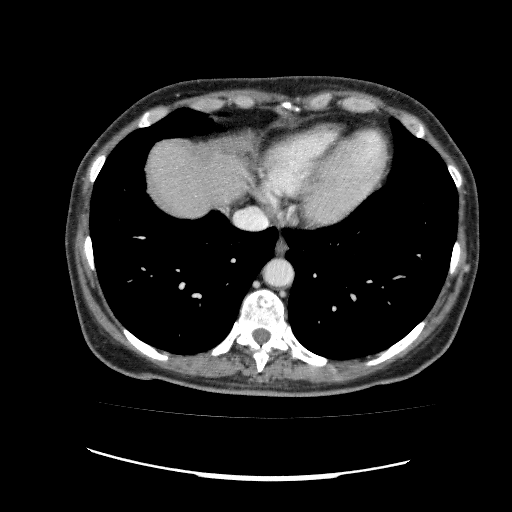 Abdomen, CT

Liver: {"x1": 146, "y1": 139, "x2": 249, "y2": 217}.